CT, Slice 410/845, Image width 472 mm
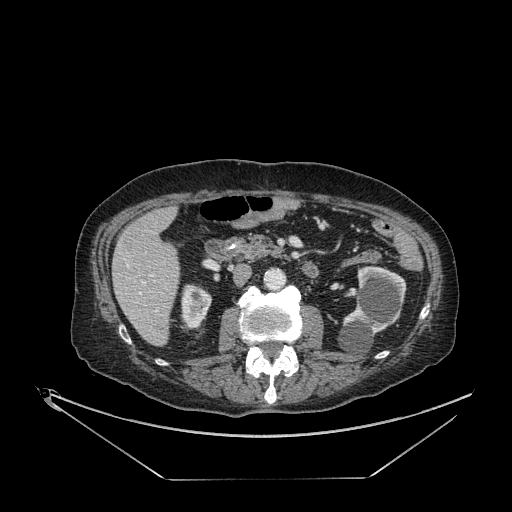
<segmentation>
  <liver>region(113, 207, 179, 346)</liver>
  <kidney>region(343, 305, 399, 333); region(358, 266, 405, 301); region(182, 285, 211, 327)</kidney>
</segmentation>